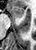 MRI. Anterior hippocampus = (left=11, top=6, right=24, bottom=18).